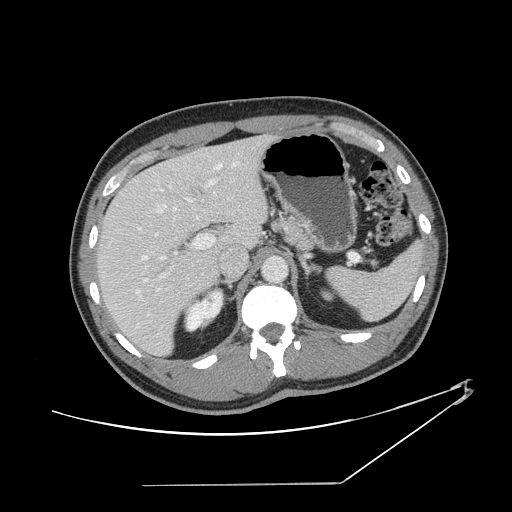 CT scan slice. 512x512 px. Liver.
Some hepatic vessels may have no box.
The most prominent 15 hepatic vessel regions (of 24) are located at x1=188, y1=198, x2=193, y2=200; x1=156, y1=288, x2=159, y2=291; x1=215, y1=164, x2=221, y2=169; x1=174, y1=251, x2=177, y2=253; x1=160, y1=273, x2=166, y2=277; x1=200, y1=199, x2=203, y2=201; x1=142, y1=254, x2=147, y2=259; x1=136, y1=290, x2=140, y2=298; x1=192, y1=233, x2=214, y2=248; x1=143, y1=279, x2=146, y2=281; x1=157, y1=187, x2=163, y2=191; x1=157, y1=205, x2=165, y2=212; x1=204, y1=180, x2=213, y2=187; x1=213, y1=192, x2=215, y2=195; x1=233, y1=162, x2=238, y2=164.